Head; 240x240 px
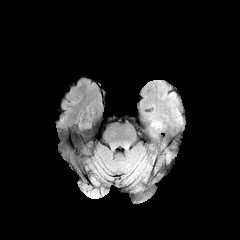
FLAIR MR.
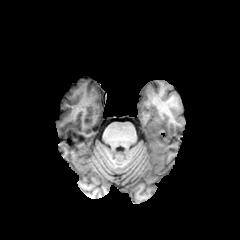
Same slice, T1-weighted magnetic resonance.
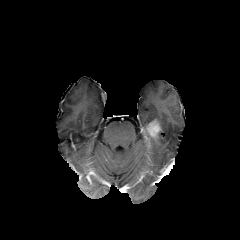
Post-contrast T1-weighted MR.
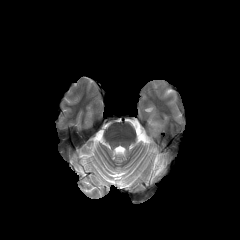
Same slice, T2-weighted magnetic resonance.
Annotated regions:
- enhancing tumor: [146,120,161,139]